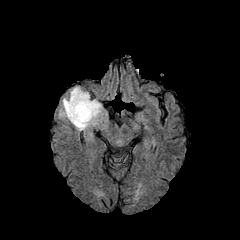
FLAIR magnetic resonance.
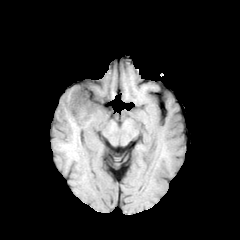
Same slice, T1-weighted magnetic resonance.
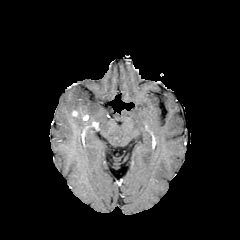
Same slice, post-contrast T1-weighted MRI.
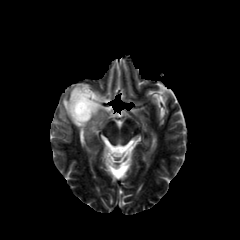
T2-weighted MR.
Brain
2 enhancing tumor regions appear at <box>71,110,78,117</box>, <box>82,113,89,120</box>. The edema appears at <box>58,86,101,130</box>.